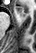

Hippocampus. MR image.
Anterior hippocampus = bbox=[23, 14, 24, 16]; bbox=[15, 6, 21, 14].